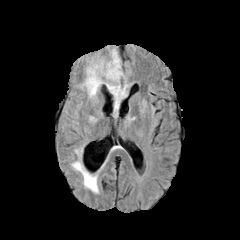
FLAIR MRI.
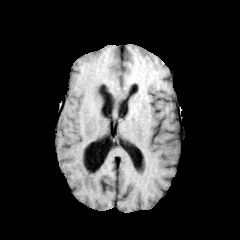
T1-weighted MR image.
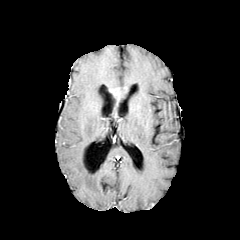
Post-contrast T1-weighted MR image of the same slice.
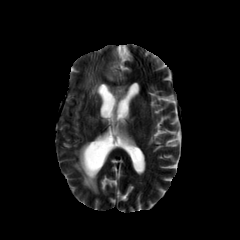
T2-weighted MR of the same slice.
240x240
<segmentation>
  <edema>[72, 144, 99, 193], [105, 50, 121, 82], [84, 67, 127, 98]</edema>
</segmentation>